512x512 | CT scan slice | Field of view 467x467 mm 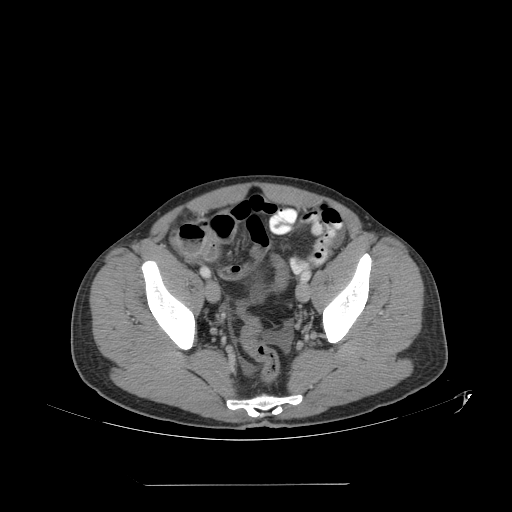 <segmentation>
  <colon_tumor><bbox>168, 235, 215, 261</bbox></colon_tumor>
</segmentation>